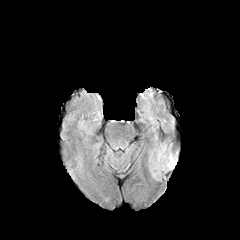
FLAIR MR.
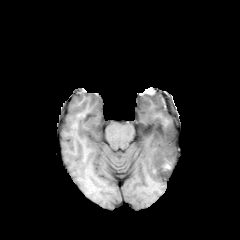
T1-weighted magnetic resonance.
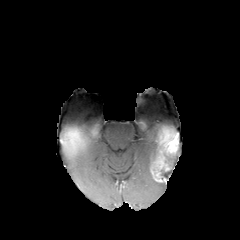
Post-contrast T1-weighted MR of the same slice.
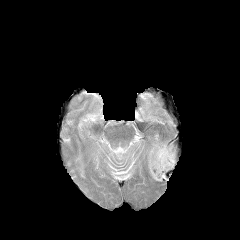
T2-weighted MR.
Image size 240x240.
• edema: box=[149, 143, 162, 168]
• non-enhancing tumor core: box=[150, 141, 181, 184]
• enhancing tumor: box=[168, 140, 178, 152]